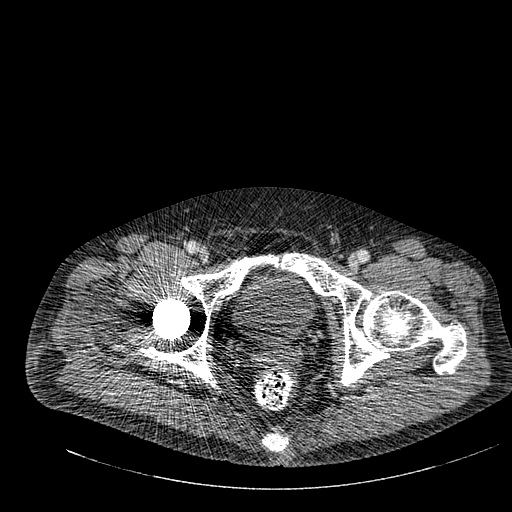 512x512 px, Lower abdomen, CT

Urinary bladder — box(232, 264, 316, 349).